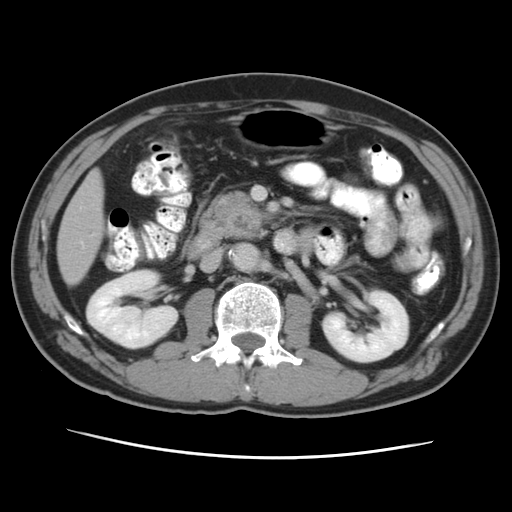

Abdomen. Computed tomography.
Pancreas = 205:191:263:241.